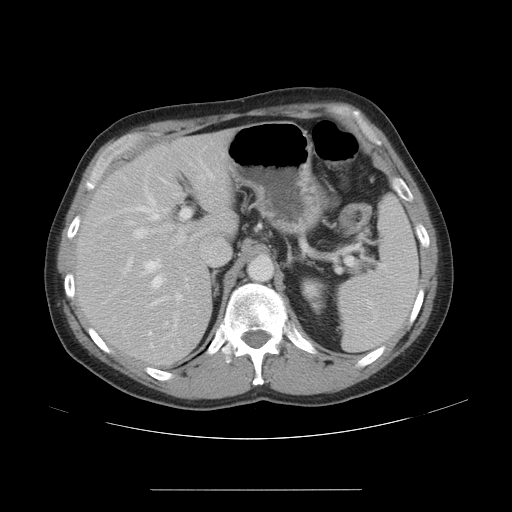

CT scan slice

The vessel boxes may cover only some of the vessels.
The principal 15 hepatic vessel regions (of 16) are located at (x1=142, y1=259, x2=160, y2=273), (x1=128, y1=206, x2=159, y2=219), (x1=176, y1=294, x2=181, y2=299), (x1=129, y1=221, x2=135, y2=224), (x1=148, y1=331, x2=151, y2=334), (x1=199, y1=160, x2=214, y2=178), (x1=152, y1=276, x2=164, y2=286), (x1=149, y1=197, x2=155, y2=203), (x1=161, y1=179, x2=164, y2=181), (x1=180, y1=208, x2=190, y2=219), (x1=134, y1=229, x2=146, y2=237), (x1=163, y1=209, x2=169, y2=213), (x1=177, y1=237, x2=181, y2=242), (x1=198, y1=176, x2=202, y2=178), (x1=196, y1=186, x2=198, y2=187).